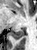

MRI
The posterior hippocampus appears at [10, 29, 23, 39].